Slice index 82; 240x240 px; Head
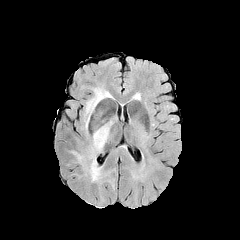
FLAIR MR image.
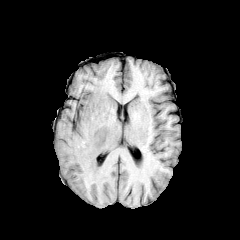
T1-weighted magnetic resonance.
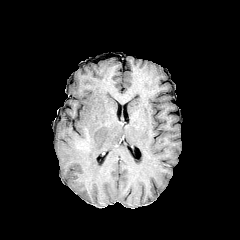
Post-contrast T1-weighted MRI of the same slice.
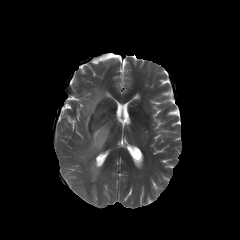
T2-weighted MR image of the same slice.
Annotated regions:
• edema: (x1=74, y1=121, x2=112, y2=182), (x1=83, y1=86, x2=114, y2=132)